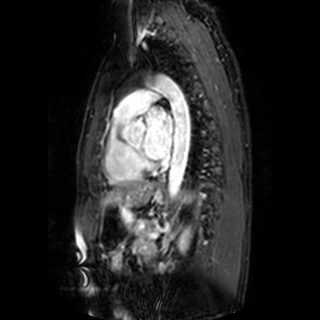 Cardiac. MR image. Image size 320x320.

left_atrium:
  - {"x1": 142, "y1": 107, "x2": 173, "y2": 158}